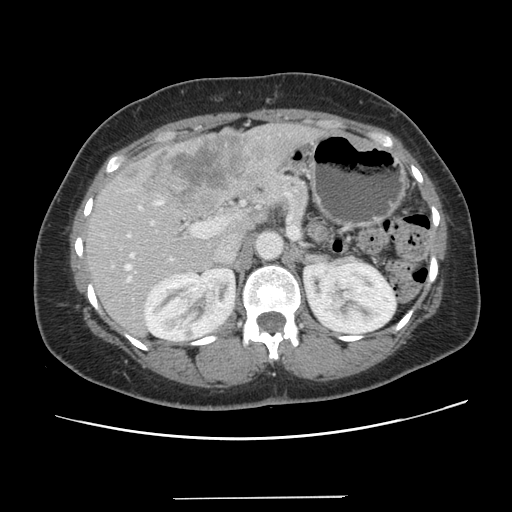
Abdomen, CT slice

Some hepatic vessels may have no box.
{
  "hepatic_vessel": [
    "left=139, top=207, right=141, bottom=209",
    "left=200, top=236, right=204, bottom=237",
    "left=127, top=276, right=131, bottom=280",
    "left=151, top=221, right=153, bottom=223",
    "left=130, top=254, right=133, bottom=257",
    "left=126, top=265, right=131, bottom=269",
    "left=128, top=234, right=130, bottom=236",
    "left=208, top=233, right=214, bottom=236",
    "left=155, top=200, right=162, bottom=204",
    "left=191, top=217, right=225, bottom=235"
  ],
  "liver_tumor": [
    "left=142, top=133, right=253, bottom=202"
  ]
}